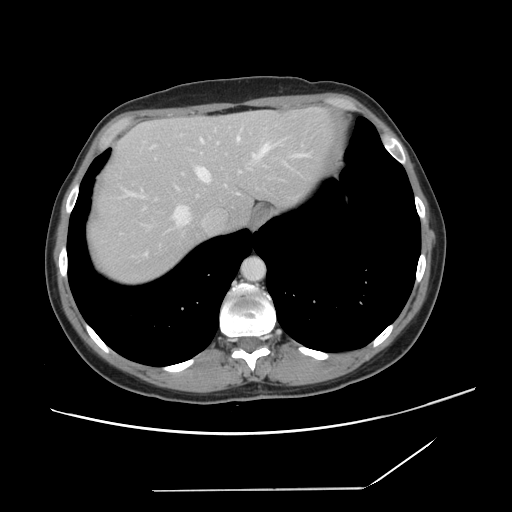
Image size 512x512 | Liver | CT slice

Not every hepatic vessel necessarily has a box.
{"hepatic_vessel": ["(left=174, top=206, right=188, bottom=225)", "(left=151, top=145, right=155, bottom=148)", "(left=195, top=167, right=210, bottom=182)", "(left=201, top=139, right=202, bottom=142)", "(left=124, top=191, right=134, bottom=196)", "(left=139, top=195, right=142, bottom=197)", "(left=237, top=136, right=239, bottom=140)", "(left=175, top=186, right=177, bottom=188)", "(left=217, top=142, right=218, bottom=143)", "(left=253, top=143, right=277, bottom=159)", "(left=239, top=171, right=240, bottom=172)", "(left=182, top=173, right=183, bottom=174)", "(left=145, top=253, right=147, bottom=254)", "(left=141, top=188, right=142, bottom=190)", "(left=296, top=154, right=307, bottom=156)"]}